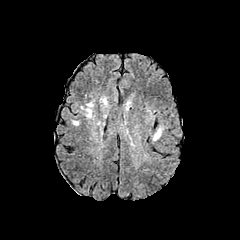
FLAIR MRI.
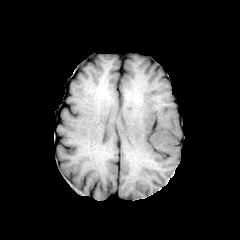
T1-weighted MRI.
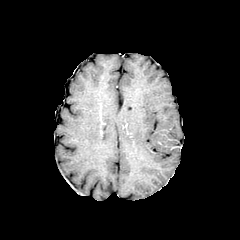
Post-contrast T1-weighted MR of the same slice.
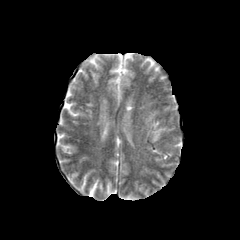
T2-weighted MRI.
240x240 px.
{
  "edema": [
    "[152, 126, 163, 141]"
  ]
}